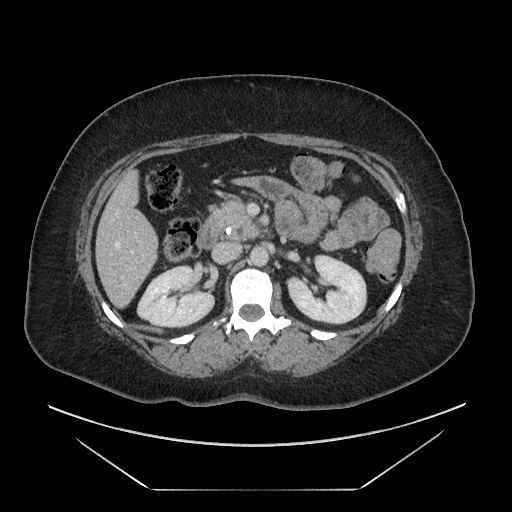

CT image
{"pancreas": ["<bbox>221, 202, 258, 240</bbox>"]}